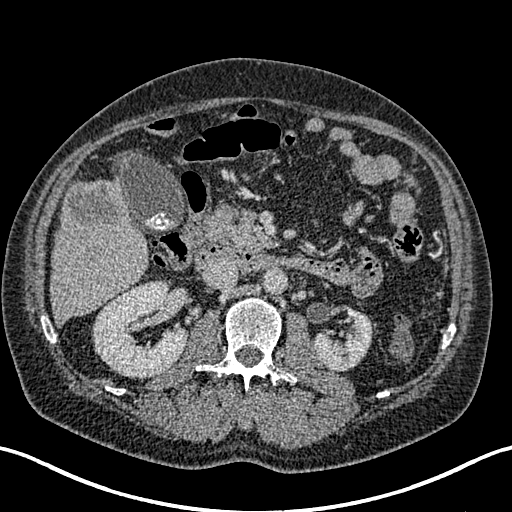

Computed tomography

Liver: bounding box (left=93, top=179, right=122, bottom=199), (left=50, top=205, right=148, bottom=325).
Liver lesion: bounding box (left=64, top=181, right=124, bottom=229).
Kidney: bounding box (left=94, top=282, right=186, bottom=376), (left=315, top=310, right=371, bottom=370).